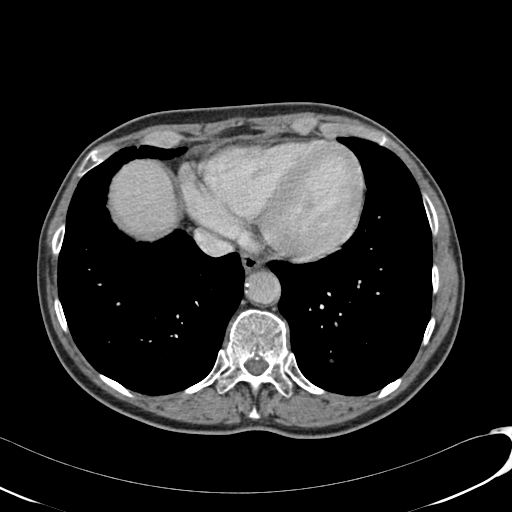
Computed tomography

The liver appears at {"x1": 111, "y1": 161, "x2": 175, "y2": 235}.